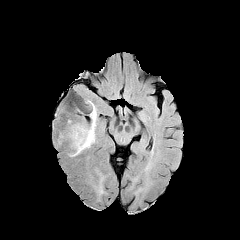
FLAIR magnetic resonance.
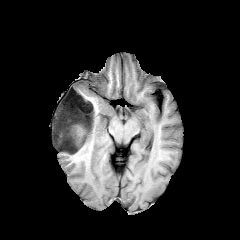
T1-weighted magnetic resonance.
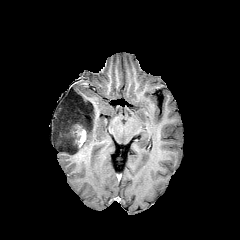
Post-contrast T1-weighted magnetic resonance of the same slice.
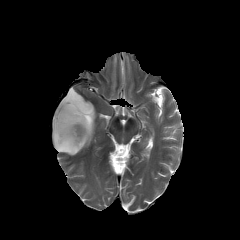
T2-weighted magnetic resonance.
Head
2 edema regions are bounded by 93 106 98 128, 70 128 95 156. The enhancing tumor is located at 76 126 86 147. The non-enhancing tumor core is at 54 97 94 154.